FLAIR MRI.
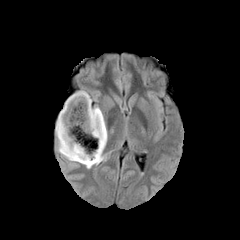
T1-weighted MR.
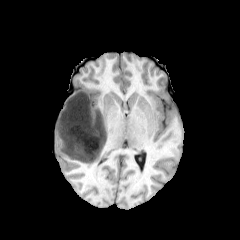
Post-contrast T1-weighted MR image.
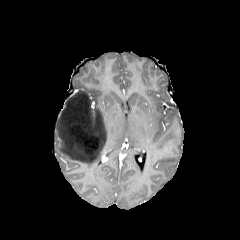
T2-weighted MR.
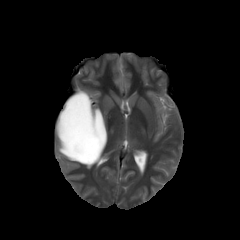
Head
non-enhancing tumor core: box(58, 91, 107, 163) | edema: box(55, 120, 98, 168); box(94, 105, 107, 146)